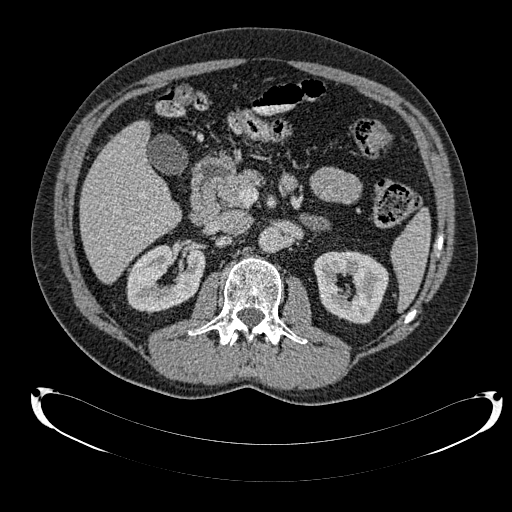 Liver | CT slice
The liver is bounded by 80, 121, 181, 282. 2 kidney regions are located at 127, 245, 204, 311; 314, 252, 388, 322.